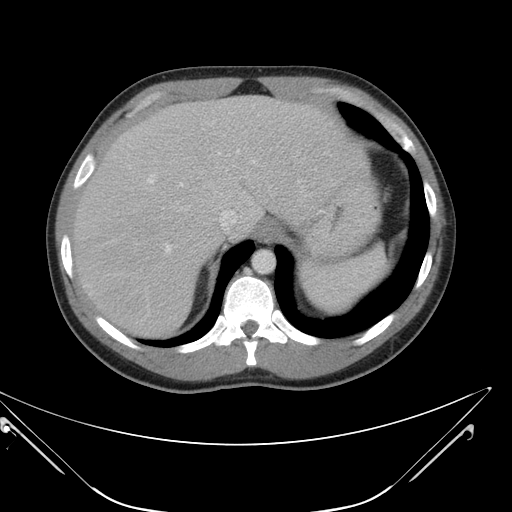 Abdomen | CT scan slice

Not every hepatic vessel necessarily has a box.
Hepatic vessel at [x1=237, y1=150, x2=239, y2=152], [x1=165, y1=245, x2=171, y2=251], [x1=252, y1=160, x2=254, y2=162], [x1=148, y1=175, x2=154, y2=183], [x1=220, y1=210, x2=241, y2=232], [x1=179, y1=183, x2=182, y2=185].